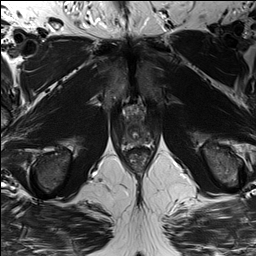
T2-weighted MR image.
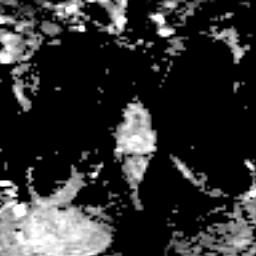
ADC MRI.
Prostate transition zone — left=125, top=120, right=148, bottom=141.